Computed tomography 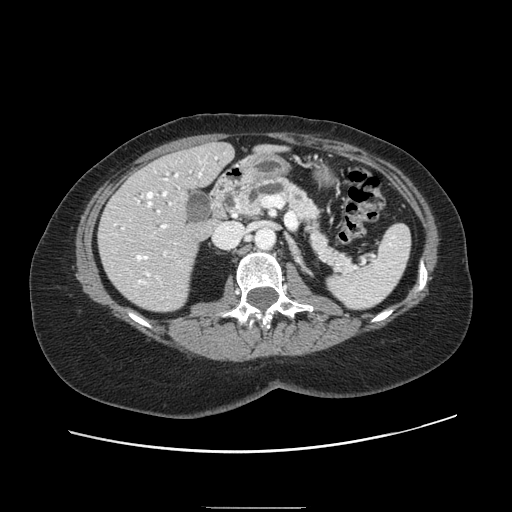 * pancreas: left=234, top=178, right=354, bottom=273
* pancreatic tumor: left=243, top=203, right=257, bottom=214